Image size 240x240 | Field of view 240x240 mm | Head | Slice 83/155
FLAIR MR image.
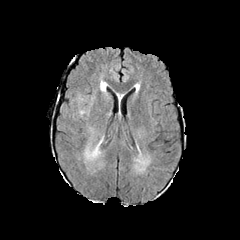
T1-weighted magnetic resonance.
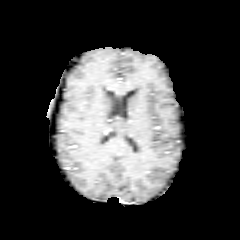
Post-contrast T1-weighted MR image.
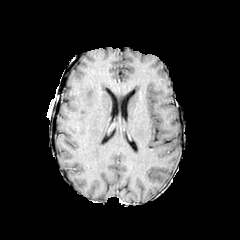
T2-weighted MR image.
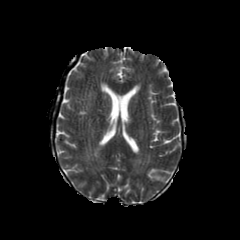
Annotated regions:
* edema: region(86, 148, 99, 157)